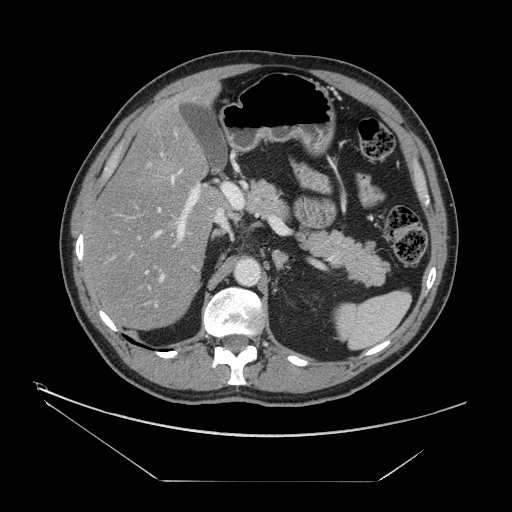

Abdomen, Computed tomography

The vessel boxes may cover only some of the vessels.
Hepatic vessel = box(156, 231, 160, 234); box(185, 184, 199, 212); box(161, 276, 163, 279); box(178, 215, 185, 237); box(217, 210, 220, 213); box(171, 177, 173, 181).